512x512 px, CT image
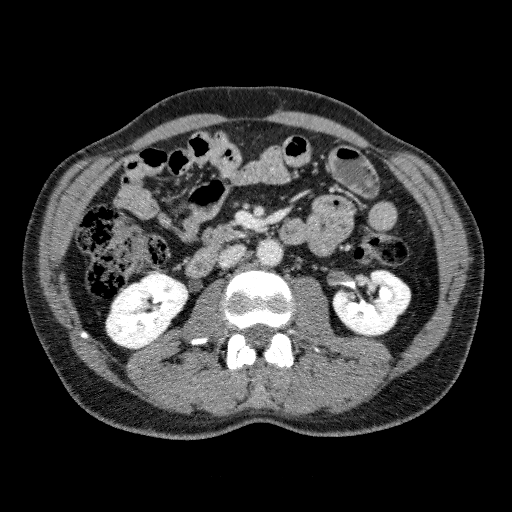

{"kidney": ["106 273 186 347", "333 271 409 334"]}